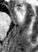
MRI

Anterior hippocampus: rect(16, 7, 21, 10).